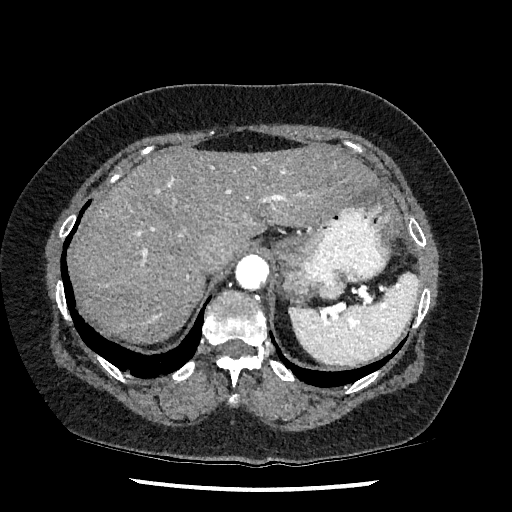

Abdomen. CT.
Segmented structures:
• hepatic lesion: rect(357, 187, 378, 200)
• liver: rect(71, 145, 379, 343)